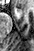
MR image | Medial temporal lobe | Image size 34x51
Anterior hippocampus at {"x1": 17, "y1": 9, "x2": 19, "y2": 12}.